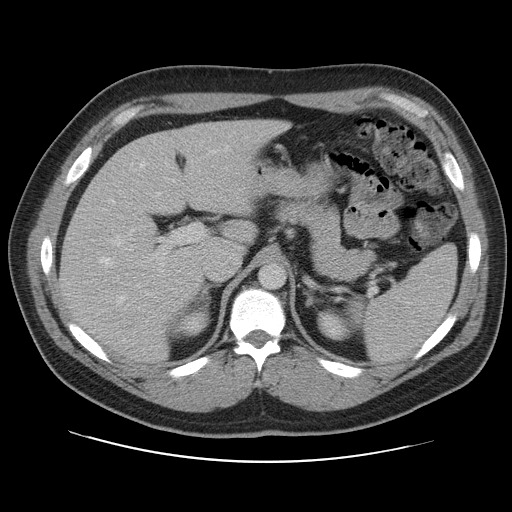
CT scan slice | Liver
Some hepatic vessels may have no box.
The largest 15 hepatic vessel regions (of 17) are located at box(244, 222, 247, 225); box(160, 262, 163, 265); box(237, 210, 241, 211); box(186, 188, 191, 190); box(148, 223, 205, 261); box(129, 246, 132, 250); box(120, 296, 123, 300); box(149, 223, 154, 233); box(234, 246, 242, 249); box(215, 238, 216, 242); box(237, 196, 247, 209); box(223, 228, 226, 235); box(99, 257, 111, 266); box(111, 235, 120, 245); box(240, 237, 242, 240).